CT slice, Image size 512x512, Abdomen 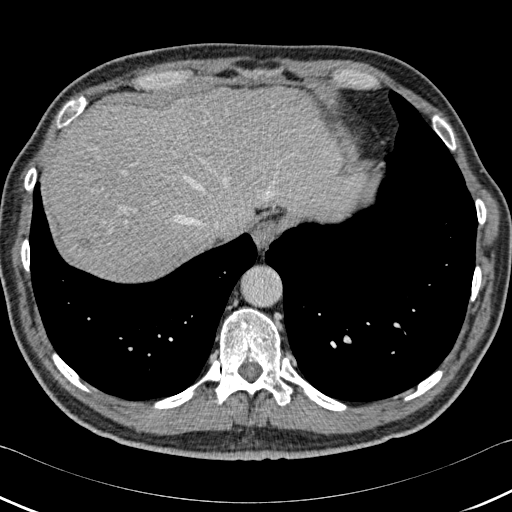 Liver at (x1=41, y1=86, x2=367, y2=281).
Liver lesion at (x1=78, y1=238, x2=94, y2=247).
Bone at (x1=53, y1=354, x2=89, y2=391), (x1=471, y1=266, x2=481, y2=300), (x1=154, y1=309, x2=346, y2=411), (x1=405, y1=371, x2=442, y2=400), (x1=21, y1=239, x2=29, y2=270), (x1=24, y1=168, x2=36, y2=190), (x1=57, y1=97, x2=86, y2=127), (x1=476, y1=199, x2=486, y2=224), (x1=432, y1=115, x2=455, y2=149).
Lung at (x1=265, y1=89, x2=478, y2=405), (x1=29, y1=181, x2=260, y2=400).